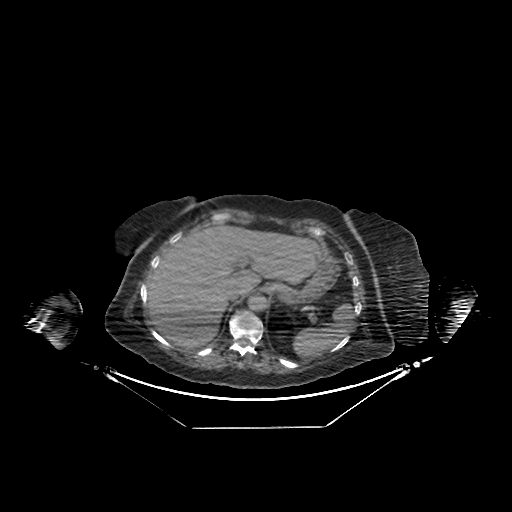

CT
<segmentation>
  <liver>region(144, 224, 322, 349)</liver>
</segmentation>